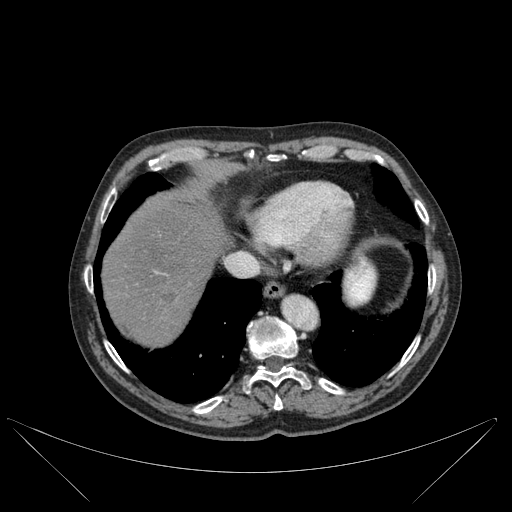
Liver; CT
The hepatic lesion is at {"x1": 159, "y1": 291, "x2": 178, "y2": 304}. The liver is located at {"x1": 102, "y1": 201, "x2": 225, "y2": 347}. 12 bone regions are bounded by {"x1": 148, "y1": 160, "x2": 158, "y2": 169}, {"x1": 428, "y1": 269, "x2": 436, "y2": 291}, {"x1": 319, "y1": 379, "x2": 342, "y2": 393}, {"x1": 265, "y1": 156, "x2": 285, "y2": 161}, {"x1": 242, "y1": 364, "x2": 309, "y2": 392}, {"x1": 397, "y1": 337, "x2": 419, "y2": 369}, {"x1": 415, "y1": 200, "x2": 428, "y2": 223}, {"x1": 247, "y1": 316, "x2": 296, "y2": 358}, {"x1": 193, "y1": 397, "x2": 222, "y2": 413}, {"x1": 274, "y1": 396, "x2": 282, "y2": 409}, {"x1": 105, "y1": 341, "x2": 126, "y2": 370}, {"x1": 84, "y1": 272, "x2": 92, "y2": 291}. 3 lung regions are bounded by {"x1": 372, "y1": 165, "x2": 418, "y2": 227}, {"x1": 93, "y1": 172, "x2": 261, "y2": 402}, {"x1": 312, "y1": 243, "x2": 427, "y2": 386}.